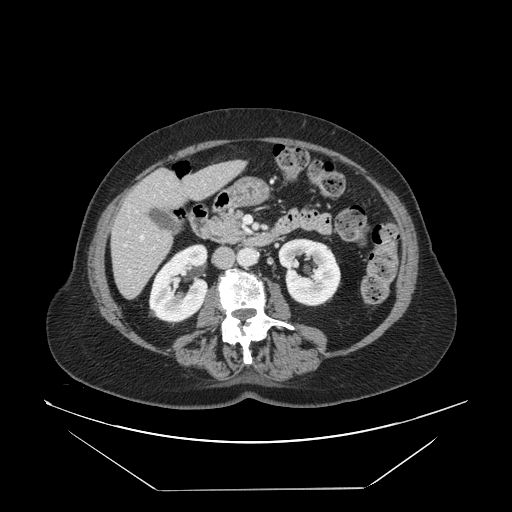

Computed tomography.

The pancreas is at [204, 209, 252, 245].